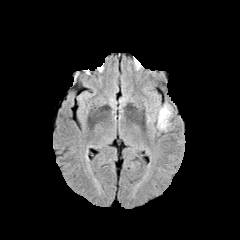
FLAIR MR.
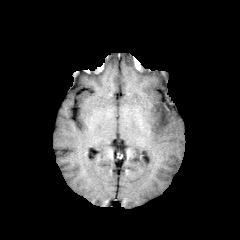
Same slice, T1-weighted MR.
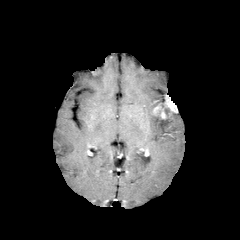
Post-contrast T1-weighted magnetic resonance.
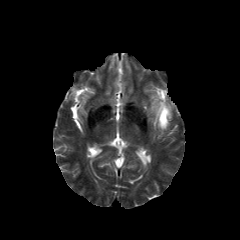
T2-weighted MR of the same slice.
Head
{"edema": ["157:117:170:130"], "enhancing_tumor": ["152:97:176:119"]}